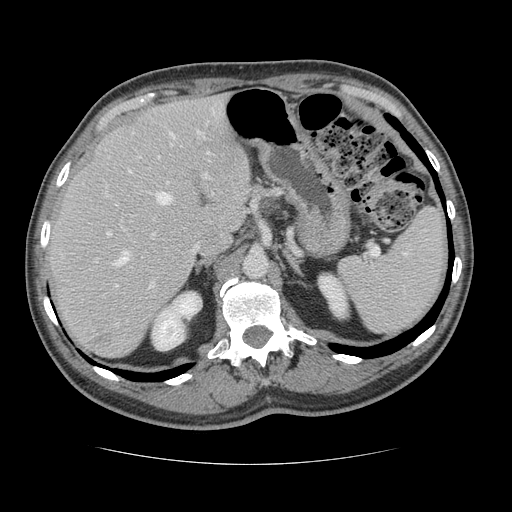 Abdomen | Computed tomography
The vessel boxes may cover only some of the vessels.
Most prominent 15 of 19 hepatic vessel regions at x1=149, y1=282, x2=153, y2=286; x1=115, y1=284, x2=118, y2=286; x1=197, y1=130, x2=203, y2=137; x1=114, y1=251, x2=129, y2=264; x1=128, y1=169, x2=130, y2=171; x1=107, y1=231, x2=110, y2=234; x1=203, y1=173, x2=208, y2=177; x1=105, y1=190, x2=107, y2=195; x1=158, y1=155, x2=159, y2=157; x1=151, y1=233, x2=154, y2=236; x1=169, y1=142, x2=172, y2=145; x1=156, y1=192, x2=171, y2=204; x1=207, y1=151, x2=209, y2=153; x1=192, y1=245, x2=197, y2=251; x1=170, y1=132, x2=175, y2=138.
Liver tumor at x1=97, y1=333, x2=111, y2=345.